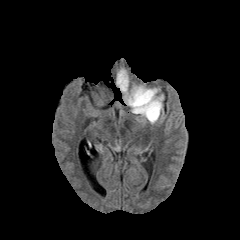
FLAIR magnetic resonance.
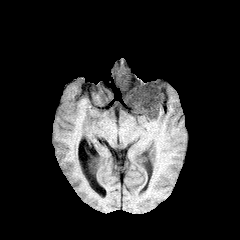
T1-weighted MR image.
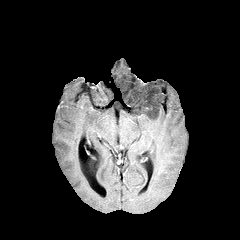
Post-contrast T1-weighted MR image.
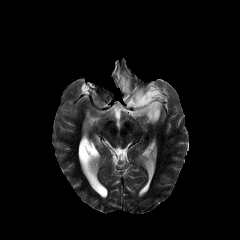
T2-weighted magnetic resonance of the same slice.
240x240 px
The non-enhancing tumor core is bounded by (left=133, top=91, right=157, bottom=116). The edema lies within (left=116, top=68, right=164, bottom=124).